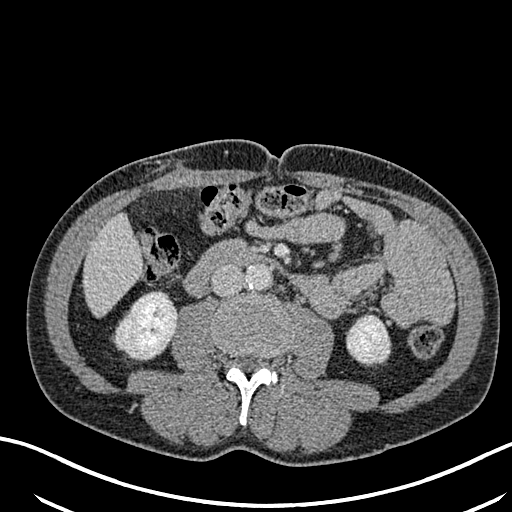

CT slice
{
  "liver": [
    "[83,213,140,316]"
  ],
  "kidney": [
    "[116,293,176,358]",
    "[347,316,389,362]"
  ]
}